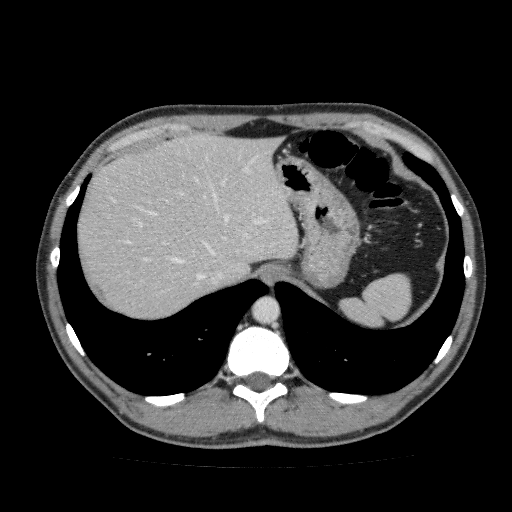 CT slice. 512x512. Liver. liver:
  - box=[77, 135, 299, 320]